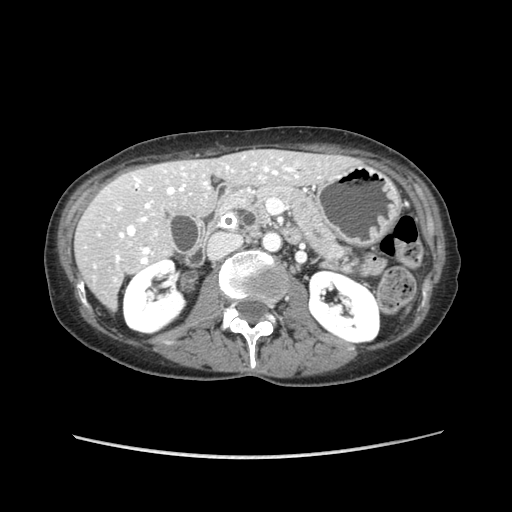
CT scan slice, 512x512 px

The pancreas appears at bbox(218, 188, 358, 273).